FLAIR MR.
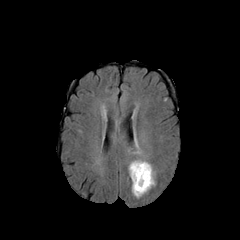
T1-weighted MR image.
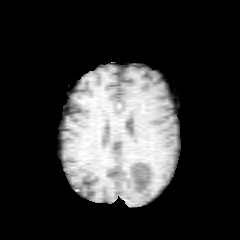
Post-contrast T1-weighted MR image.
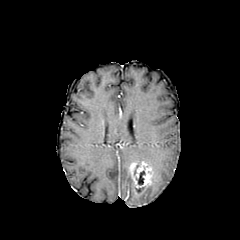
T2-weighted MR image.
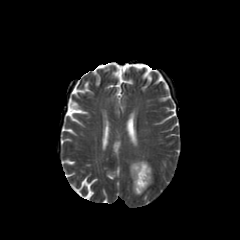
The non-enhancing tumor core is bounded by 138, 171, 144, 184. The enhancing tumor lies within 130, 162, 151, 188. 2 edema regions appear at 129, 160, 154, 197; 134, 133, 141, 153.